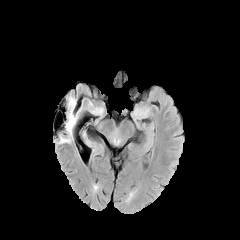
FLAIR MR image.
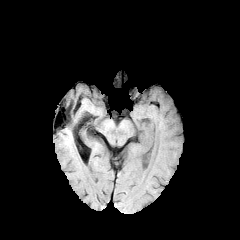
T1-weighted MRI of the same slice.
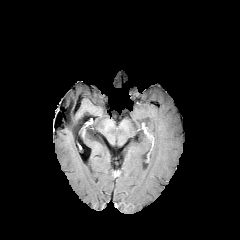
Post-contrast T1-weighted MRI.
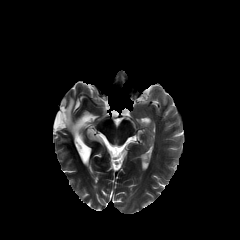
T2-weighted magnetic resonance.
<segmentation>
  <non-enhancing_tumor_core>(x1=65, y1=106, x2=71, y2=123)</non-enhancing_tumor_core>
  <edema>(x1=64, y1=96, x2=79, y2=135)</edema>
</segmentation>